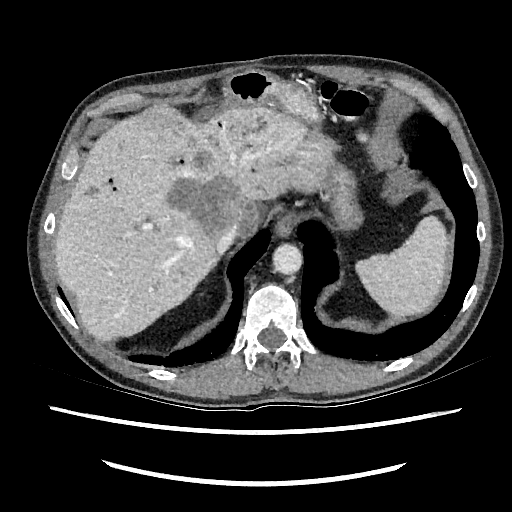

CT scan slice; Abdomen
liver:
  - box(55, 105, 335, 339)
focal_liver_lesion:
  - box(192, 150, 211, 170)
  - box(85, 187, 96, 196)
  - box(165, 176, 257, 237)
  - box(168, 156, 183, 165)